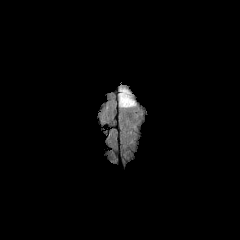
FLAIR MR image.
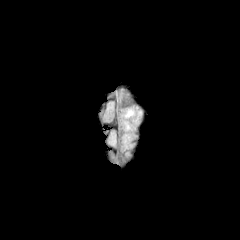
T1-weighted magnetic resonance.
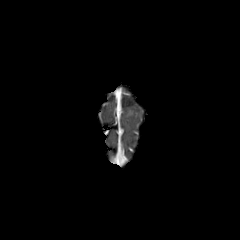
Post-contrast T1-weighted MR image.
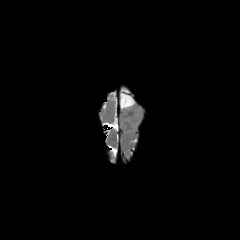
T2-weighted MR of the same slice.
Head
The edema is located at bbox=[121, 95, 134, 107].